Image size 240x240
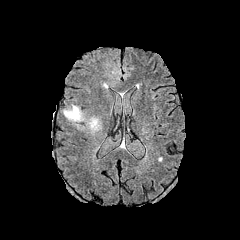
FLAIR MR.
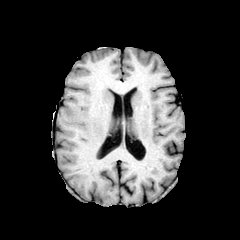
T1-weighted MR.
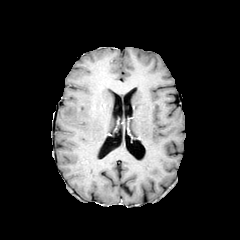
Post-contrast T1-weighted magnetic resonance of the same slice.
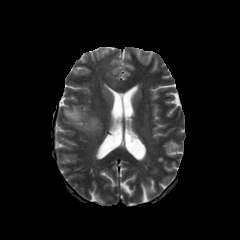
Same slice, T2-weighted magnetic resonance.
Segmented structures:
• edema: box=[63, 105, 101, 132]